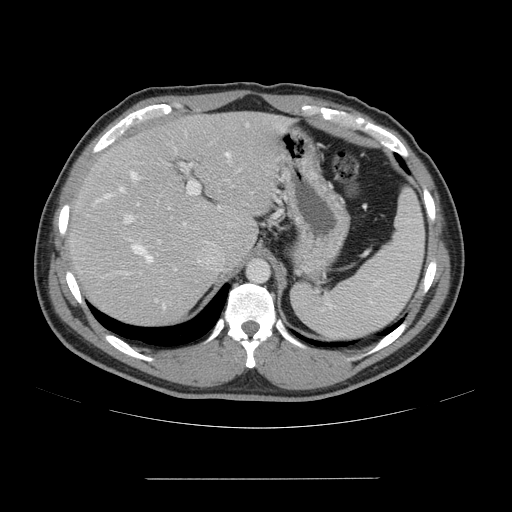

CT scan slice; Liver

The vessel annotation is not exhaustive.
Hepatic vessel = bbox=[181, 163, 184, 165]; bbox=[226, 153, 229, 156]; bbox=[116, 271, 127, 273]; bbox=[95, 194, 111, 203]; bbox=[120, 187, 123, 191]; bbox=[187, 181, 199, 194]; bbox=[158, 240, 160, 243]; bbox=[124, 215, 133, 223]; bbox=[247, 123, 248, 126]; bbox=[155, 299, 157, 301]; bbox=[163, 305, 165, 308]; bbox=[132, 245, 152, 261]; bbox=[131, 171, 140, 179]; bbox=[183, 223, 185, 225].